Slice 30/81. CT scan slice.

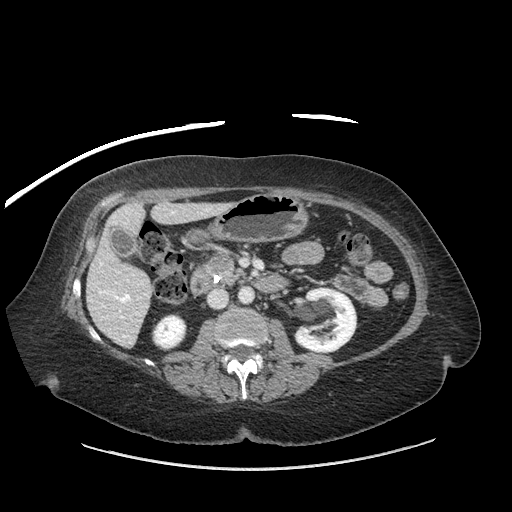 <segmentation>
  <pancreas>[199, 253, 243, 285]</pancreas>
  <pancreatic_tumor>[209, 256, 229, 270]</pancreatic_tumor>
</segmentation>